CT
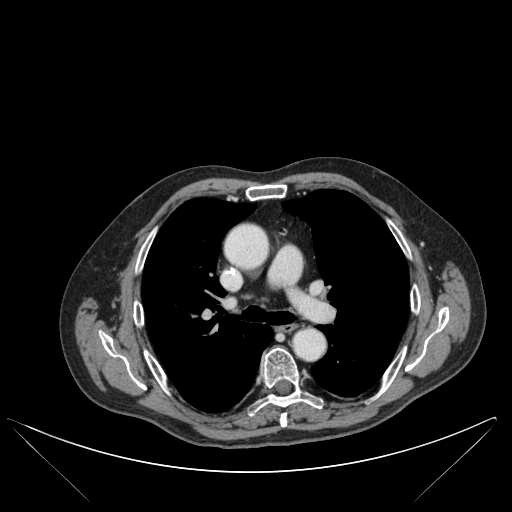
Lung = <box>142,198,294,412</box>, <box>282,189,408,396</box>.
Bone = <box>144,350,168,392</box>, <box>280,413,286,426</box>, <box>405,307,449,370</box>, <box>246,184,286,200</box>, <box>254,348,321,411</box>, <box>410,285,420,312</box>, <box>377,347,406,396</box>, <box>133,301,143,325</box>, <box>100,332,146,389</box>, <box>389,221,408,253</box>, <box>136,231,154,270</box>.